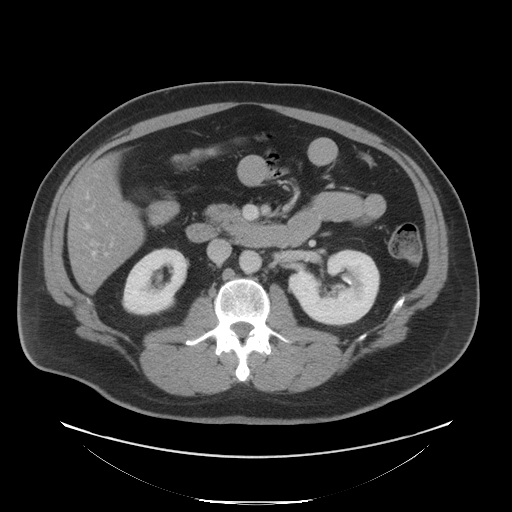
CT. 512x512.
<segmentation>
  <pancreas>region(206, 204, 248, 231)</pancreas>
</segmentation>